512x512. Computed tomography. Slice 186/689.
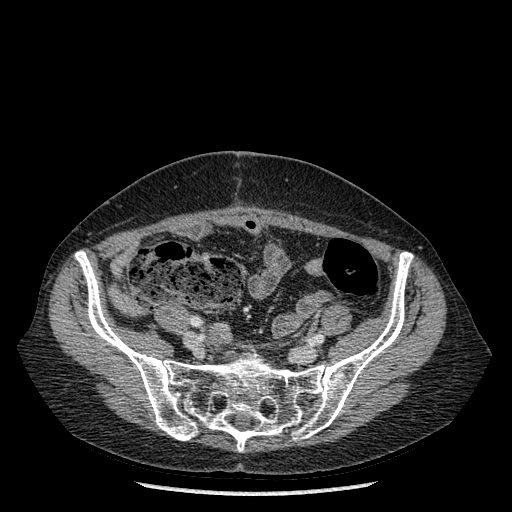
Bone at 74, 250, 413, 451.